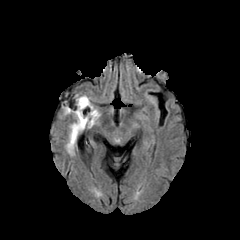
FLAIR magnetic resonance.
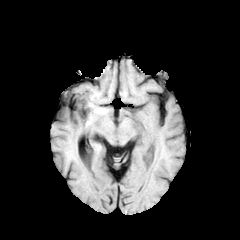
T1-weighted MR of the same slice.
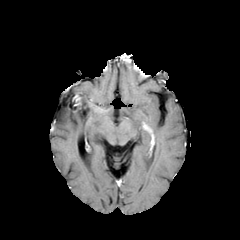
Post-contrast T1-weighted magnetic resonance.
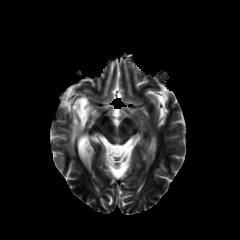
T2-weighted MR image of the same slice.
240x240
Edema at <box>64,94,100,154</box>.
Non-enhancing tumor core at <box>70,112,77,125</box>, <box>78,96,85,105</box>.